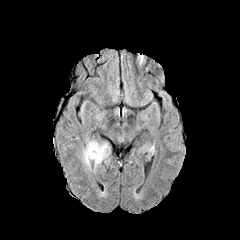
FLAIR MR image.
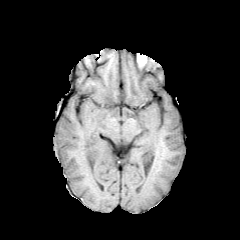
T1-weighted MRI of the same slice.
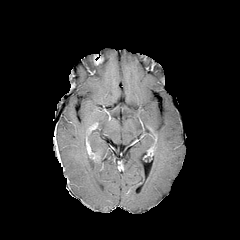
Post-contrast T1-weighted MR.
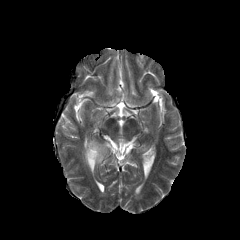
T2-weighted MR.
Image size 240x240
Findings:
• edema: bbox=[79, 139, 110, 174]